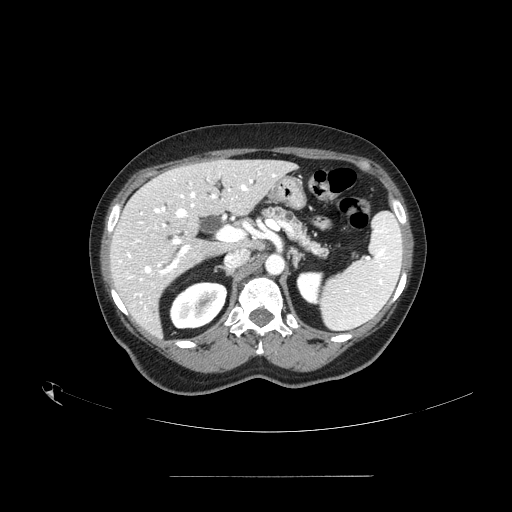

CT

The pancreas is bounded by <box>263,206,330,258</box>.